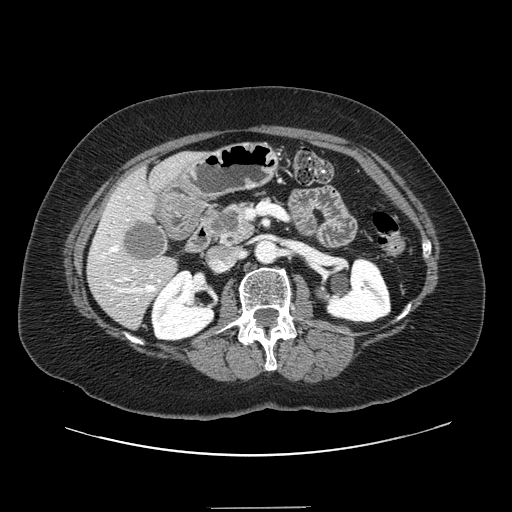

Abdomen; CT slice

pancreas:
  - rect(206, 201, 254, 246)
pancreatic_tumor:
  - rect(211, 210, 240, 235)